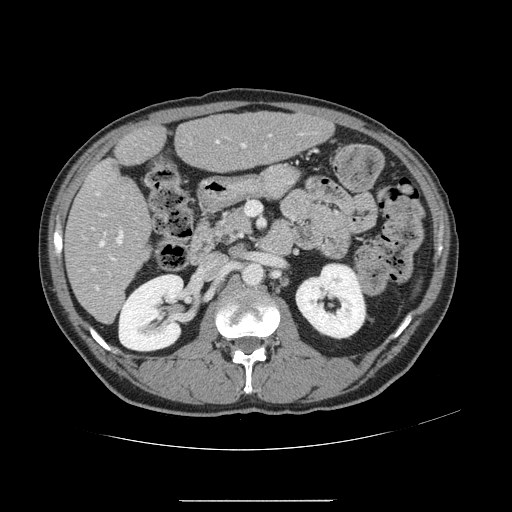
Image size 512x512, CT image
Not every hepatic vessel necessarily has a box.
hepatic vessel: box(99, 241, 104, 246); box(99, 214, 105, 214); box(90, 177, 93, 179); box(91, 228, 93, 229); box(242, 144, 245, 146); box(92, 268, 94, 270); box(216, 141, 218, 142); box(104, 232, 105, 234); box(97, 193, 98, 194); box(94, 285, 98, 289); box(111, 258, 115, 260); box(116, 230, 122, 244)